CT scan slice, Liver, Slice 84 of 121

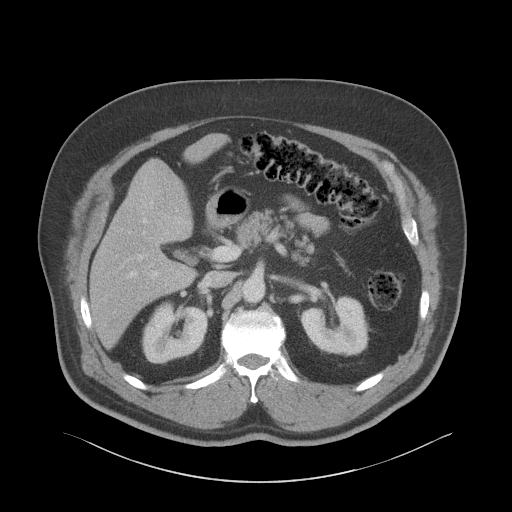 - kidney: box=[143, 304, 206, 362]; box=[302, 297, 366, 354]
- liver: box=[190, 137, 220, 161]; box=[91, 162, 191, 343]